FLAIR MR.
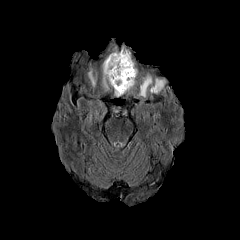
T1-weighted magnetic resonance.
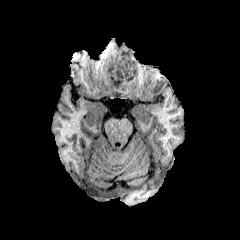
Post-contrast T1-weighted MRI.
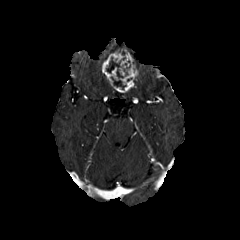
T2-weighted MR.
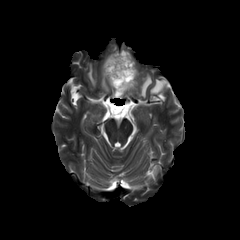
Image size 240x240
Edema — l=88, t=67, r=96, b=86; l=141, t=76, r=152, b=89; l=150, t=78, r=167, b=96.
Enhancing tumor — l=101, t=47, r=138, b=95.
Non-enhancing tumor core — l=106, t=56, r=119, b=73; l=111, t=77, r=126, b=87.